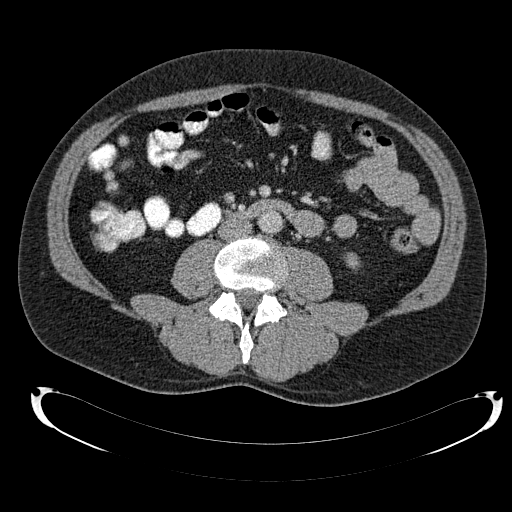
Abdomen | CT scan slice | 512x512
• kidney: (left=348, top=257, right=356, bottom=266)